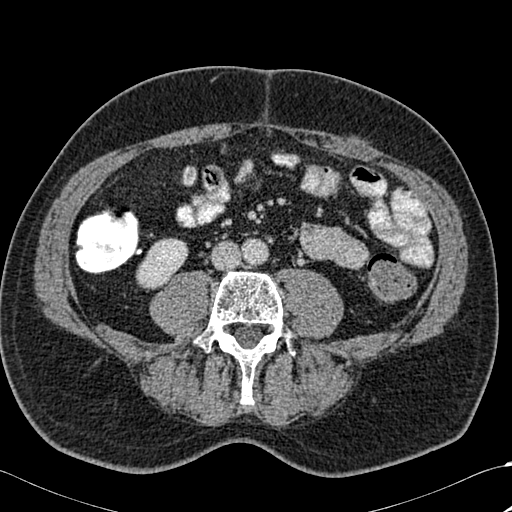 Computed tomography. The kidney appears at (x1=137, y1=239, x2=186, y2=286). The bone is at (x1=194, y1=271, x2=292, y2=404).